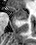
Hippocampus. MRI.

anterior_hippocampus:
  - box=[9, 7, 27, 19]